Image width 240 mm
FLAIR magnetic resonance.
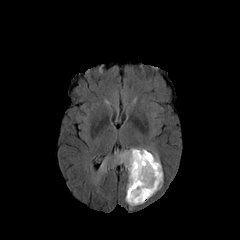
T1-weighted MR image.
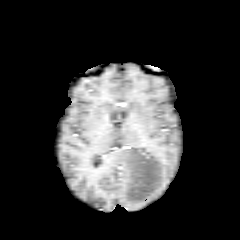
Post-contrast T1-weighted MRI.
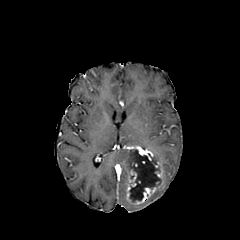
T2-weighted MR.
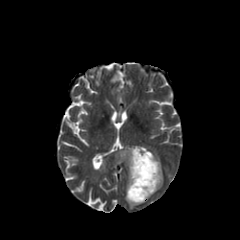
<segmentation>
  <enhancing_tumor>127,169,137,201; 134,182,158,203; 123,146,153,162</enhancing_tumor>
  <edema>125,185,144,208; 142,147,163,198; 114,149,135,183</edema>
  <non-enhancing_tumor_core>125,150,160,204</non-enhancing_tumor_core>
</segmentation>